FLAIR MR.
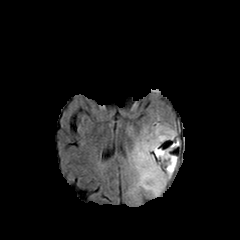
T1-weighted MR image.
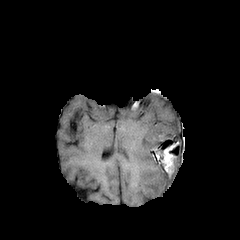
Post-contrast T1-weighted MR.
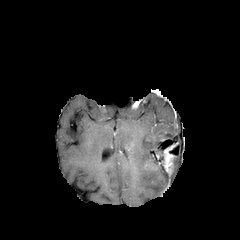
T2-weighted magnetic resonance.
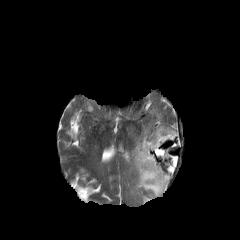
Enhancing tumor at region(163, 143, 176, 174).
Edema at region(127, 113, 179, 200).